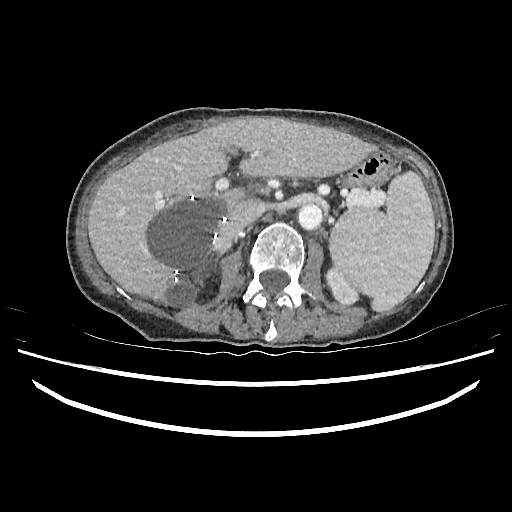 Image size 512x512. CT image.

<segmentation>
  <kidney>327, 269, 357, 297</kidney>
  <liver_lesion>147, 200, 218, 305</liver_lesion>
  <liver>89, 119, 373, 306</liver>
</segmentation>